Liver; CT image 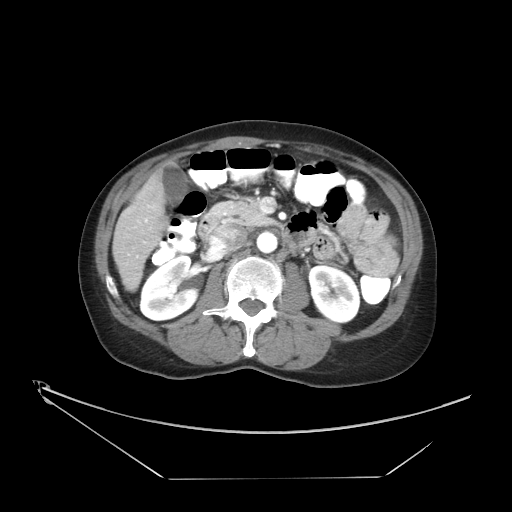 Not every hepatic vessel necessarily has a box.
The hepatic vessel appears at box=[145, 219, 147, 221]. The liver tumor is bounded by box=[138, 189, 148, 200].